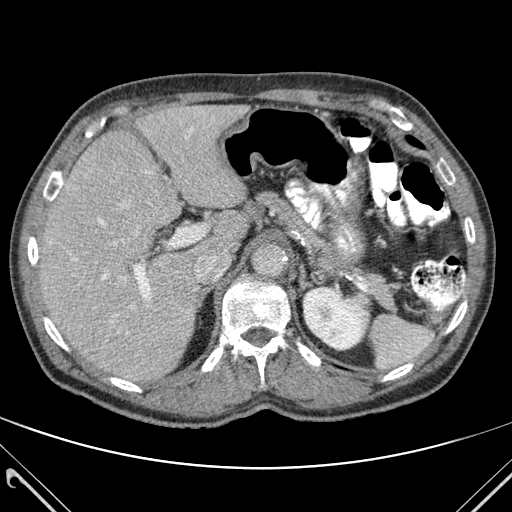
Image size 512x512; CT image
kidney: box=[304, 288, 367, 348] | bone: box=[44, 318, 67, 349]; box=[447, 302, 466, 332]; box=[297, 342, 320, 365]; box=[202, 280, 289, 381]; box=[438, 159, 454, 184]; box=[465, 218, 474, 241]; box=[44, 171, 62, 202]; box=[111, 378, 140, 391]; box=[28, 236, 37, 264]; box=[384, 364, 412, 380] | lung: box=[407, 136, 421, 147] | liver: box=[200, 211, 247, 250]; box=[40, 105, 249, 383]